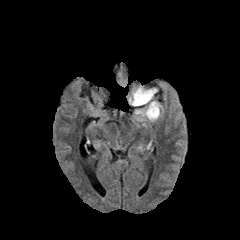
FLAIR magnetic resonance.
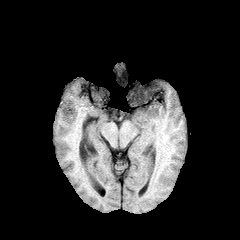
Same slice, T1-weighted MRI.
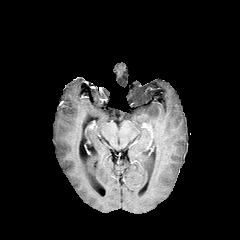
Post-contrast T1-weighted MR image of the same slice.
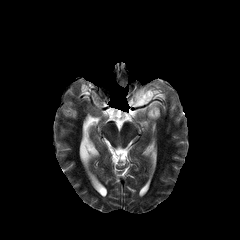
T2-weighted MR image of the same slice.
Head.
The non-enhancing tumor core is located at bbox(134, 94, 148, 103). The edema is located at bbox(129, 86, 162, 126).